Slice index 15; Image width 400 mm; CT 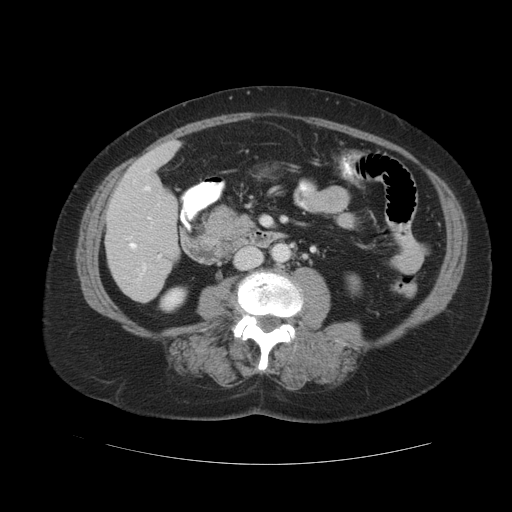

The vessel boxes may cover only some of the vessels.
hepatic_vessel:
  - 130,243,135,247
  - 145,187,149,190